FLAIR MR image.
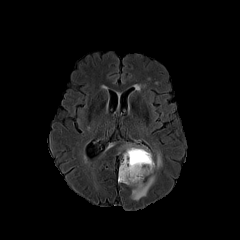
T1-weighted magnetic resonance.
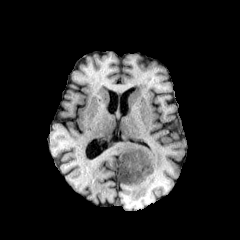
Post-contrast T1-weighted MR image.
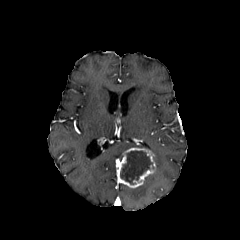
T2-weighted MR image.
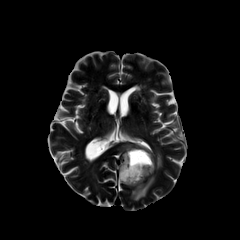
Head
enhancing_tumor:
  - 117, 146, 156, 188
non-enhancing_tumor_core:
  - 120, 150, 152, 184
edema:
  - 124, 143, 141, 150
  - 156, 151, 162, 168
  - 131, 175, 154, 200